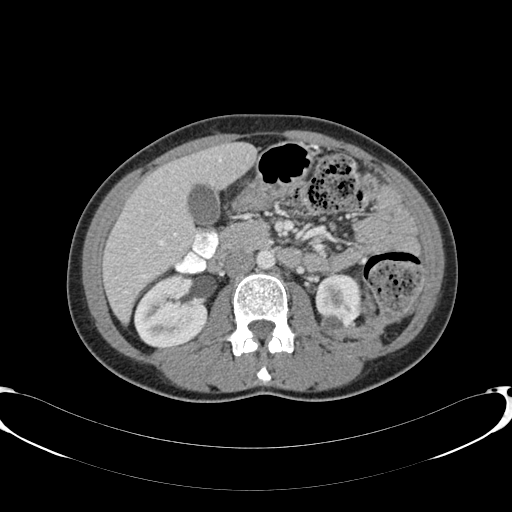

CT image; Image size 512x512
Segmented structures:
* liver: bbox(103, 143, 254, 321)
* kidney: bbox(135, 277, 206, 346); bbox(316, 275, 359, 333)